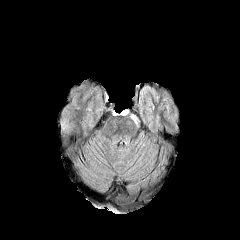
FLAIR MR image.
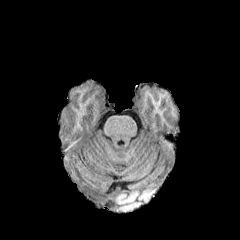
T1-weighted MR of the same slice.
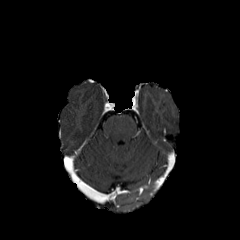
Post-contrast T1-weighted MR image.
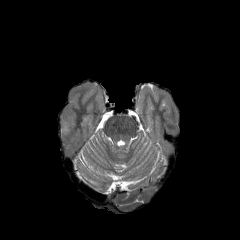
T2-weighted magnetic resonance.
Edema: x1=61, y1=119, x2=70, y2=130.